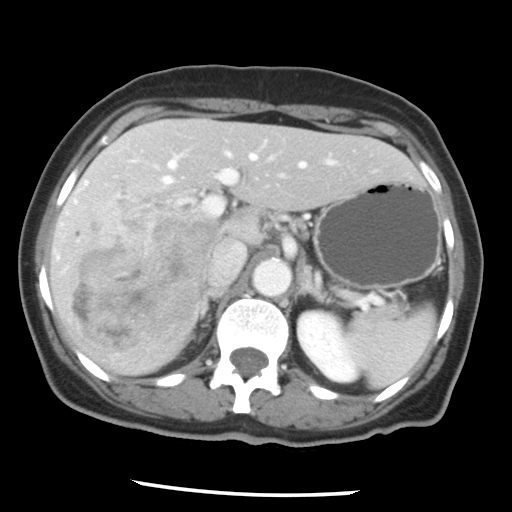
512x512 px; CT slice
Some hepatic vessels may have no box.
Hepatic vessel: (61,232,64,241), (199,196,223,216), (299,162,305,166), (227,153,229,154), (160,154,183,186), (215,166,237,183), (248,153,257,160), (83,179,89,188), (215,242,243,274), (329,160,334,163).
Liver tumor: (65,213,211,350).